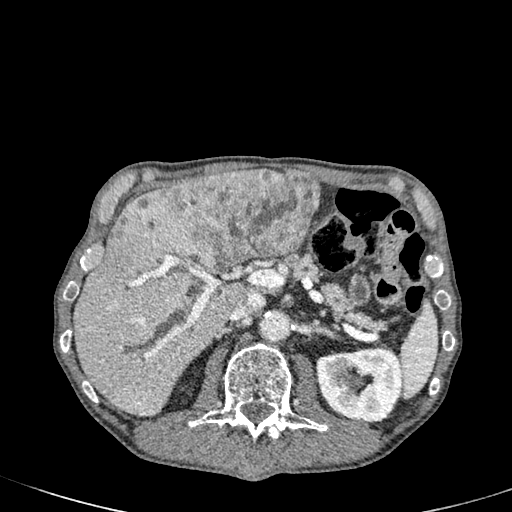

Abdomen. Computed tomography. Annotated regions:
• liver lesion: <box>163,169,317,270</box>, <box>109,230,118,237</box>, <box>139,196,149,207</box>
• kidney: <box>318,349,407,421</box>
• liver: <box>73,189,245,415</box>